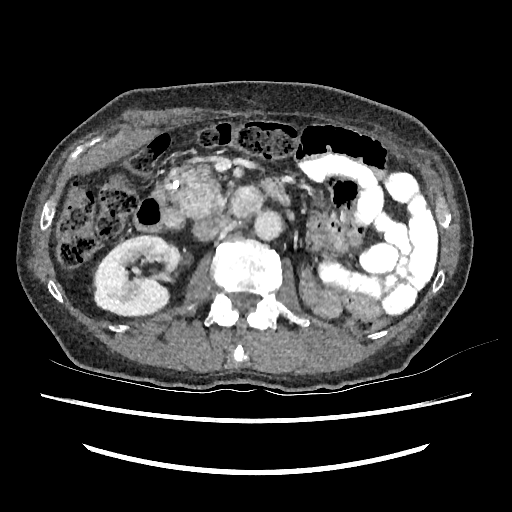

512x512 px, Abdomen, Computed tomography
The kidney appears at x1=95, y1=236, x2=179, y2=315.